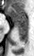

MR image, 34x56 px
The posterior hippocampus is located at rect(15, 23, 27, 41). The anterior hippocampus is bounded by rect(8, 6, 27, 22).